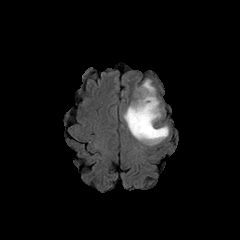
FLAIR MR.
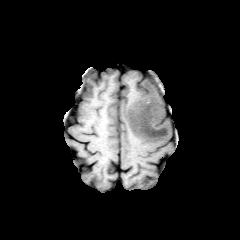
Same slice, T1-weighted magnetic resonance.
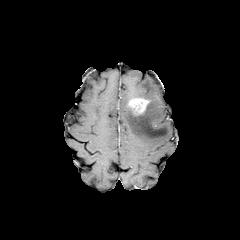
Post-contrast T1-weighted magnetic resonance of the same slice.
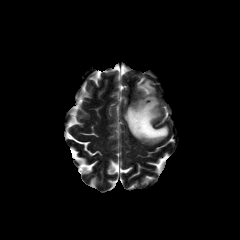
T2-weighted MR of the same slice.
The edema appears at x1=123, y1=80, x2=168, y2=144. The enhancing tumor is located at x1=129, y1=98, x2=148, y2=114.